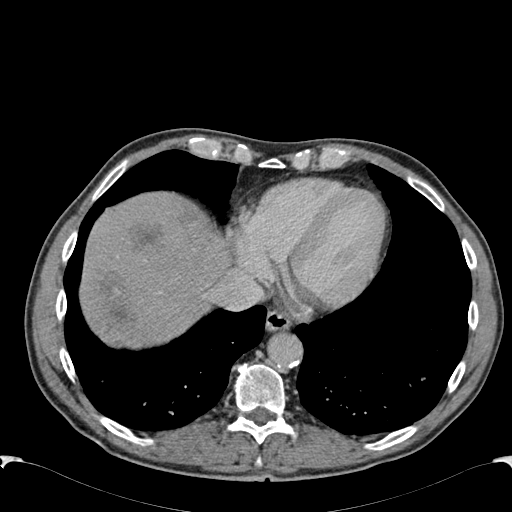 Computed tomography, Abdomen
Liver = 80, 192, 229, 346.
Hepatic lesion = 96, 272, 131, 325; 130, 225, 163, 252; 179, 216, 190, 228.